CT image
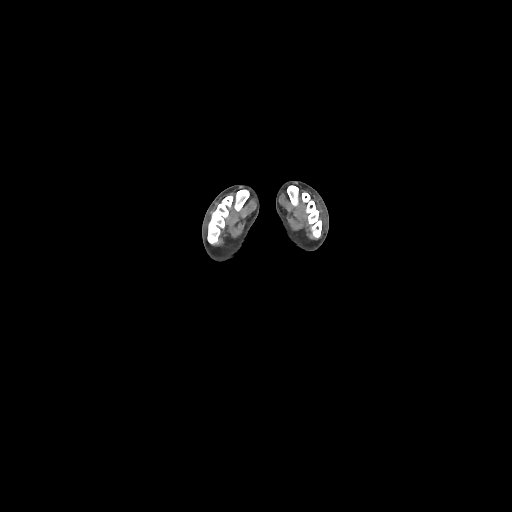

Annotated regions:
• bone: l=287, t=185, r=298, b=206; l=207, t=189, r=249, b=243; l=300, t=192, r=321, b=237